CT scan slice | 512x512 px | Liver
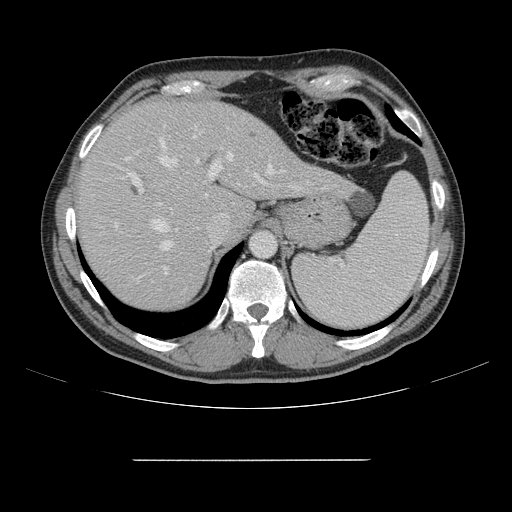
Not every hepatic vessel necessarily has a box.
Most prominent 15 of 23 hepatic vessel regions — 254 173 265 183, 209 159 221 175, 267 165 272 173, 139 188 143 192, 124 158 129 160, 127 173 140 185, 162 241 172 249, 160 156 176 166, 152 220 167 231, 160 139 165 149, 135 277 139 281, 290 186 301 189, 114 223 117 228, 227 153 232 160, 163 266 168 273.